FLAIR magnetic resonance.
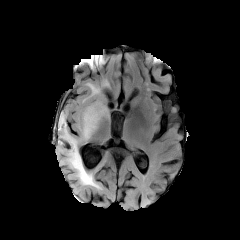
T1-weighted MR image.
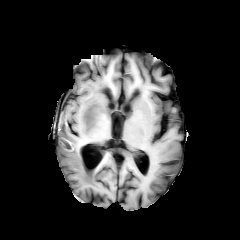
Post-contrast T1-weighted MRI.
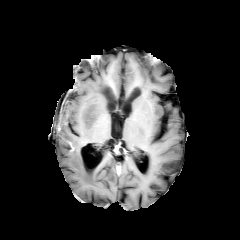
T2-weighted magnetic resonance.
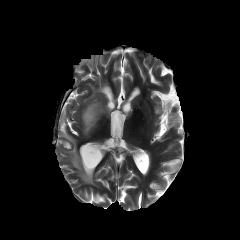
3 edema regions are bounded by <box>57,112,99,188</box>, <box>82,106,103,136</box>, <box>87,83,100,93</box>.